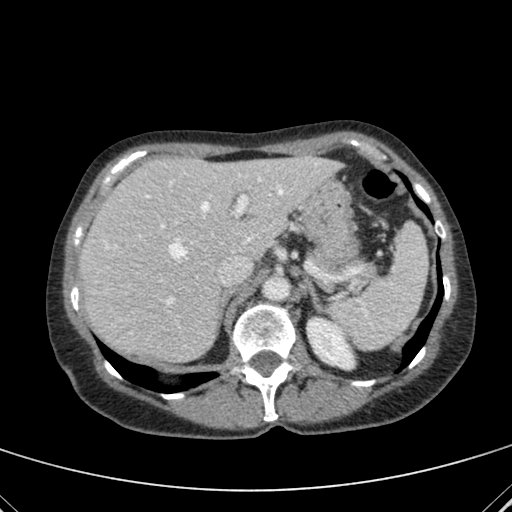
CT scan slice
The liver lies within rect(79, 156, 337, 361). The kidney is located at rect(309, 318, 353, 364).